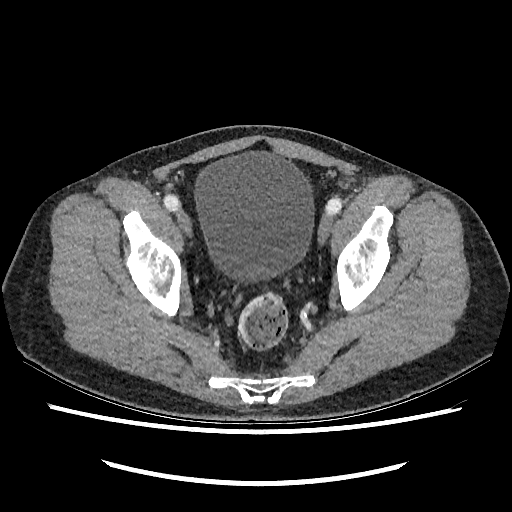 CT image; 512x512
The urinary bladder is at region(194, 150, 314, 282).